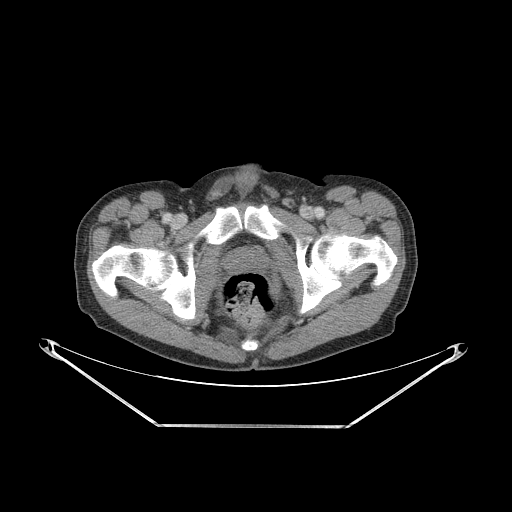

CT scan slice.
Bone: 198,207,241,243; 92,246,195,319; 244,207,282,239; 243,342,255,349; 297,235,396,312.